Field of view 240 mm wide, 1.00 mm slice spacing
FLAIR MR image.
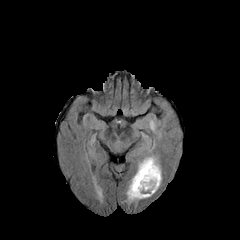
T1-weighted MRI.
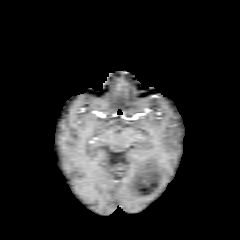
Post-contrast T1-weighted magnetic resonance.
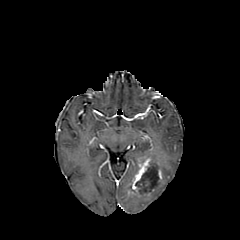
T2-weighted MR image.
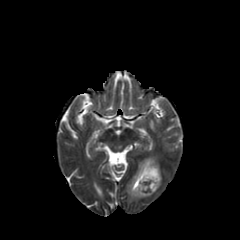
Annotated regions:
* edema: 135, 153, 161, 173; 126, 176, 151, 202; 141, 133, 155, 151
* non-enhancing tumor core: 136, 166, 158, 194
* enhancing tumor: 132, 158, 150, 192